Brain. Field of view 240 mm wide, 1.00 mm slice spacing.
FLAIR MR image.
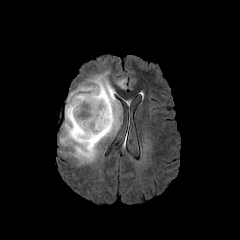
T1-weighted magnetic resonance.
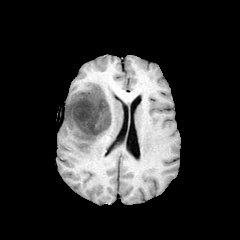
Post-contrast T1-weighted MR image.
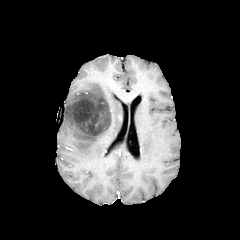
T2-weighted MRI.
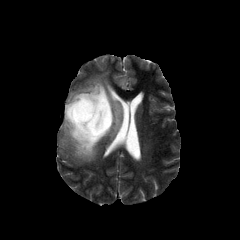
2 edema regions are bounded by x1=109 y1=90 x2=122 y2=119, x1=60 y1=72 x2=121 y2=163. The non-enhancing tumor core is at x1=66 y1=77 x2=114 y2=141.